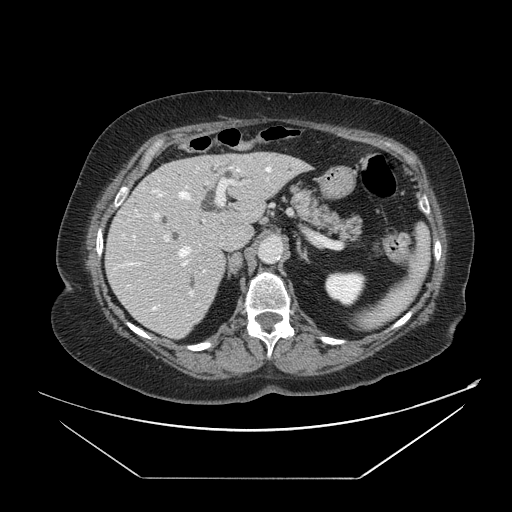
CT; 512x512 px
The pancreas is at <bbox>296, 190, 361, 244</bbox>.